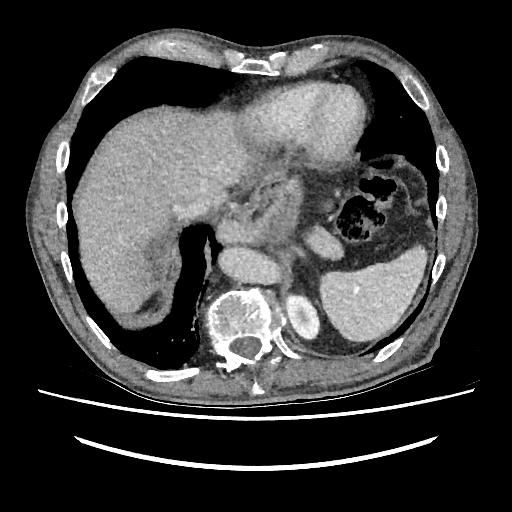

CT image; Liver

Kidney — 287, 296, 318, 338.
Focal liver lesion — 123, 218, 175, 293.
Liver — 77, 112, 265, 315.